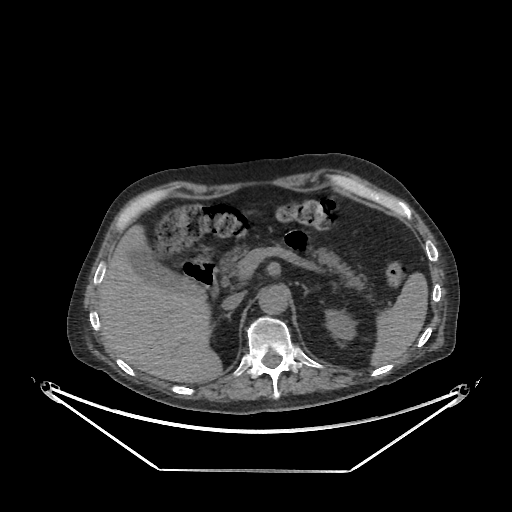

Computed tomography
kidney:
  - bbox=[325, 309, 357, 339]
liver:
  - bbox=[96, 226, 221, 382]